Slice index 31; MRI; Field of view 34x48 mm; Hippocampus

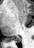

Segmented structures:
- posterior hippocampus: bbox=[11, 38, 20, 41]